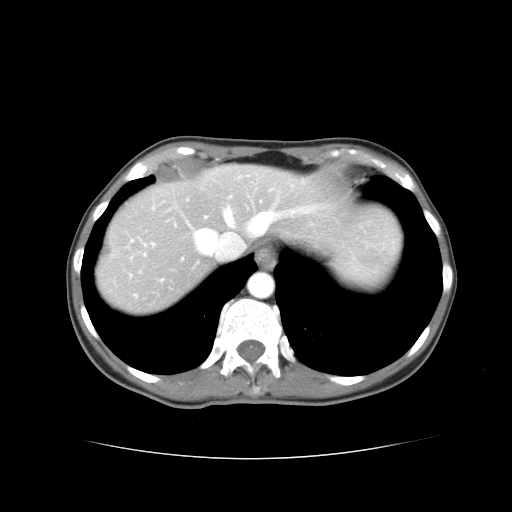

CT image. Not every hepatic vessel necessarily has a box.
- hepatic vessel: <bbox>225, 209, 232, 225</bbox>, <bbox>201, 250, 205, 252</bbox>, <bbox>254, 213, 272, 229</bbox>, <bbox>197, 231, 213, 252</bbox>, <bbox>251, 228, 254, 231</bbox>
- liver tumor: <bbox>105, 247, 113, 254</bbox>